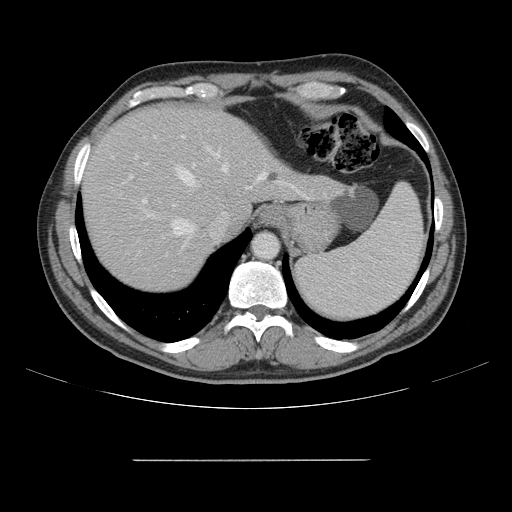
CT. Liver. 512x512 px.

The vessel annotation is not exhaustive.
partial: true
liver_tumor:
  - <box>270,174,278,181</box>
hepatic_vessel:
  # 15 of 17 shown
  - <box>135,156,137,158</box>
  - <box>247,187,250,188</box>
  - <box>212,151,219,157</box>
  - <box>257,173,266,179</box>
  - <box>182,136,184,137</box>
  - <box>143,199,146,203</box>
  - <box>143,209,149,215</box>
  - <box>144,163,147,164</box>
  - <box>277,180,309,198</box>
  - <box>192,164,194,167</box>
  - <box>173,219,194,243</box>
  - <box>177,168,194,185</box>
  - <box>207,146,211,152</box>
  - <box>129,175,132,178</box>
  - <box>222,164,227,171</box>